Field of view 240x240 mm, Slice 57/155
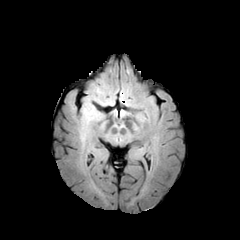
FLAIR MRI.
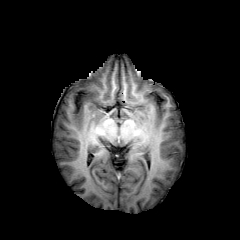
T1-weighted MR.
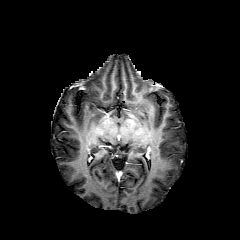
Post-contrast T1-weighted magnetic resonance.
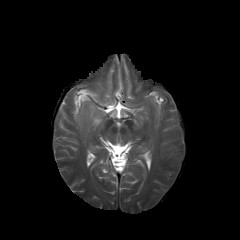
T2-weighted MR image of the same slice.
{
  "edema": [
    "x1=102, y1=98, x2=113, y2=104",
    "x1=135, y1=113, x2=144, y2=122",
    "x1=78, y1=88, x2=105, y2=129",
    "x1=125, y1=87, x2=132, y2=105"
  ]
}